320x320 | MRI slice
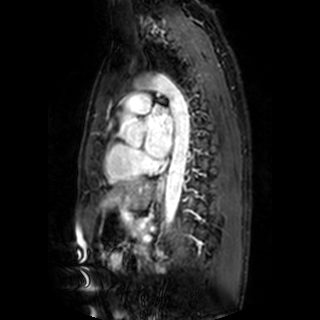
The left atrium is located at [144, 106, 172, 158].